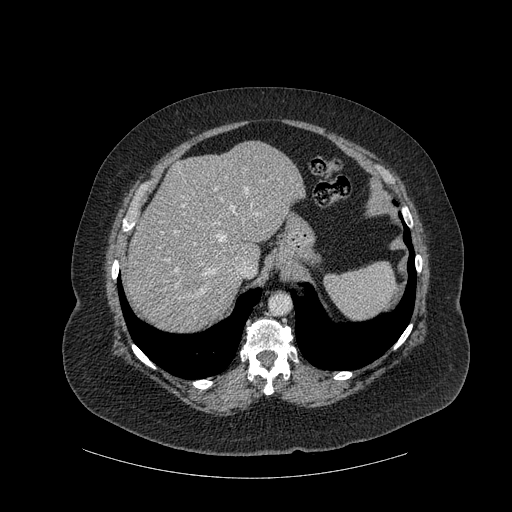

CT
{"lung": ["<bbox>118, 281, 261, 378</bbox>", "<bbox>291, 221, 415, 370</bbox>"], "liver": ["<bbox>127, 141, 304, 332</bbox>"], "bone": ["<bbox>334, 371, 351, 379</bbox>", "<bbox>193, 380, 211, 389</bbox>", "<bbox>241, 319, 297, 394</bbox>", "<bbox>112, 260, 118, 278</bbox>", "<bbox>415, 255, 421, 271</bbox>", "<bbox>394, 324, 412, 348</bbox>", "<bbox>402, 207, 412, 223</bbox>", "<bbox>132, 345, 155, 368</bbox>"]}